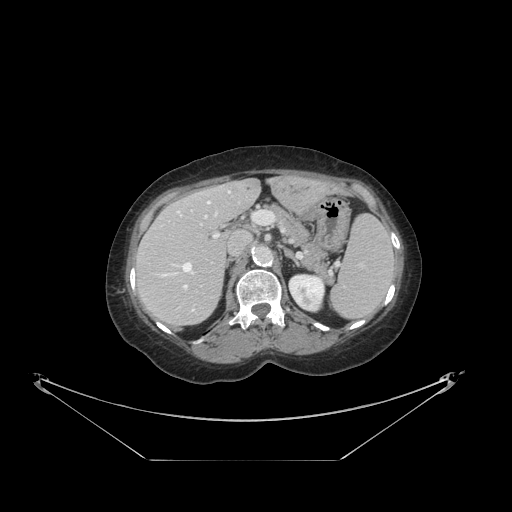 Image size 512x512, CT slice

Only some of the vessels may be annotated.
Hepatic vessel — [160,275,163,276], [215,212,216,215], [184,286,186,288], [205,216,206,217], [207,201,209,203], [178,211,180,213], [183,262,192,273], [213,234,218,238], [252,210,274,223].